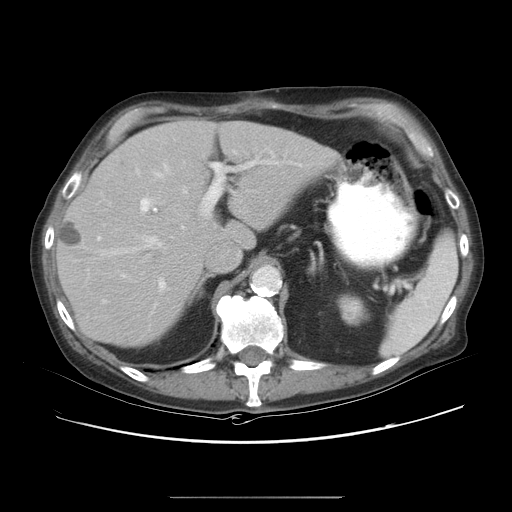 Computed tomography. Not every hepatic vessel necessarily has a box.
• liver tumor: <bbox>60, 224, 78, 244</bbox>
• hepatic vessel: <bbox>133, 248, 137, 250</bbox>, <bbox>240, 160, 255, 167</bbox>, <bbox>110, 250, 127, 253</bbox>, <bbox>96, 235, 101, 239</bbox>, <bbox>143, 236, 161, 246</bbox>, <bbox>200, 163, 234, 216</bbox>, <bbox>164, 164, 168, 171</bbox>, <bbox>139, 197, 155, 208</bbox>, <bbox>232, 150, 236, 153</bbox>, <bbox>158, 276, 163, 282</bbox>, <bbox>103, 252, 105, 253</bbox>